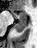
Medial temporal lobe. MR image. <segmentation>
  <posterior_hippocampus>14, 20, 25, 32</posterior_hippocampus>
  <anterior_hippocampus>12, 12, 26, 19</anterior_hippocampus>
</segmentation>